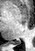

MR, Image size 35x51
posterior hippocampus: rect(13, 41, 20, 44)